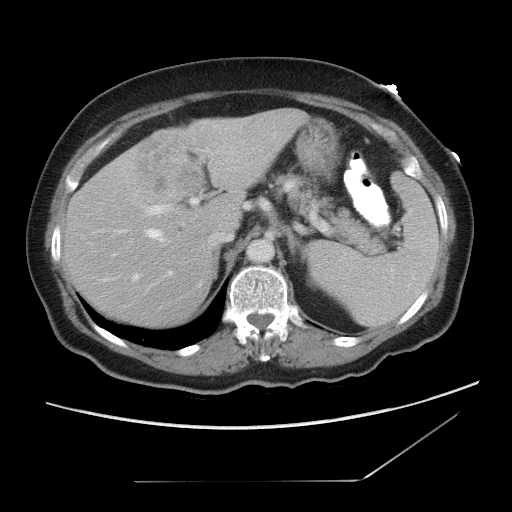 CT

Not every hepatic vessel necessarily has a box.
Liver tumor = (137, 136, 208, 199).
Hepatic vessel = (209, 241, 213, 245), (147, 229, 163, 241), (147, 205, 167, 213), (191, 199, 197, 203), (133, 275, 138, 280).